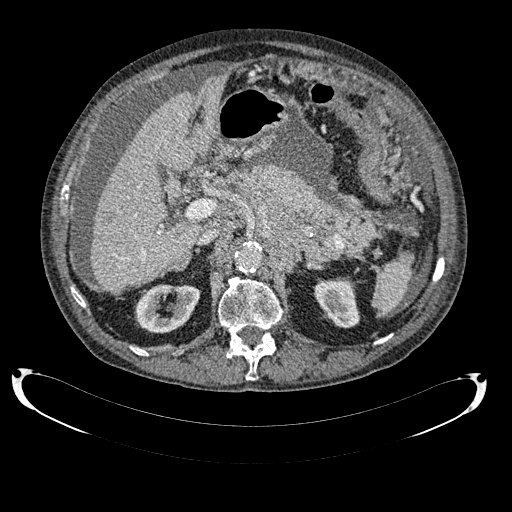 Computed tomography.
The focal liver lesion lies within (x1=102, y1=211, x2=114, y2=225). 2 kidney regions are bounded by (x1=314, y1=280, x2=359, y2=327), (x1=136, y1=285, x2=199, y2=332). The liver appears at (x1=91, y1=74, x2=226, y2=294).